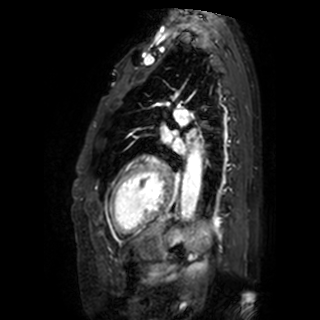

Magnetic resonance. Image size 320x320. Left atrium: <box>173,138,185,154</box>, <box>162,130,171,142</box>.